FLAIR MR.
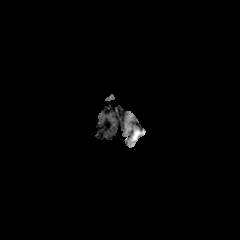
T1-weighted MR image.
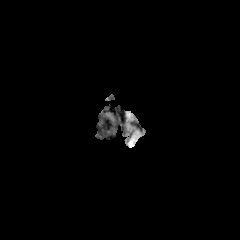
Post-contrast T1-weighted MR.
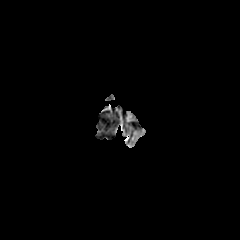
T2-weighted MR image.
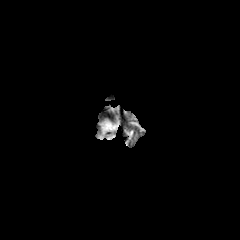
Brain.
The edema is at [x1=131, y1=128, x2=144, y2=141].